CT image

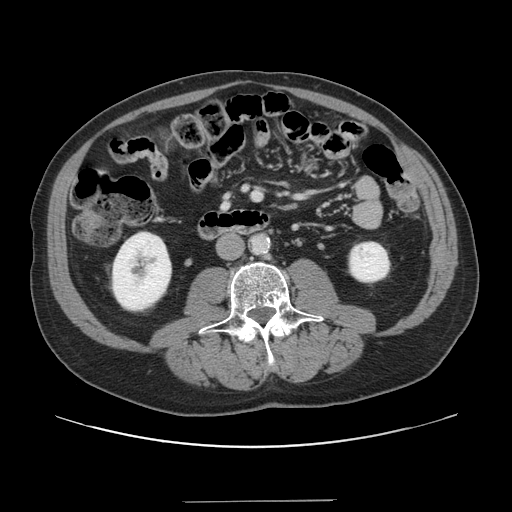

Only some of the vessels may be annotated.
Hepatic vessel: rect(253, 193, 258, 195).